CT scan slice, Field of view 400 mm wide, 0.80 mm slice spacing 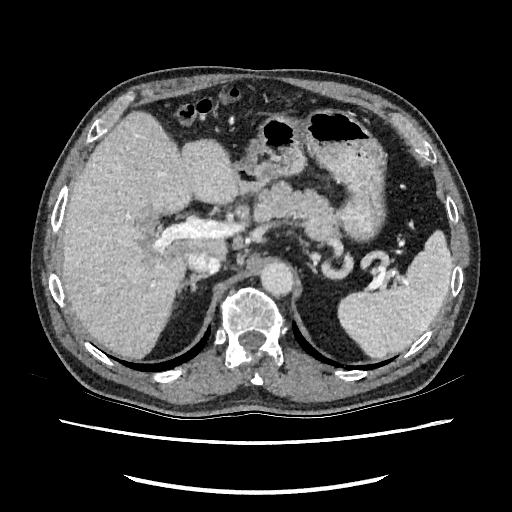
2 focal liver lesion regions appear at box=[138, 211, 164, 249]; box=[165, 243, 179, 257]. The liver appears at box=[63, 114, 236, 357].